CT slice

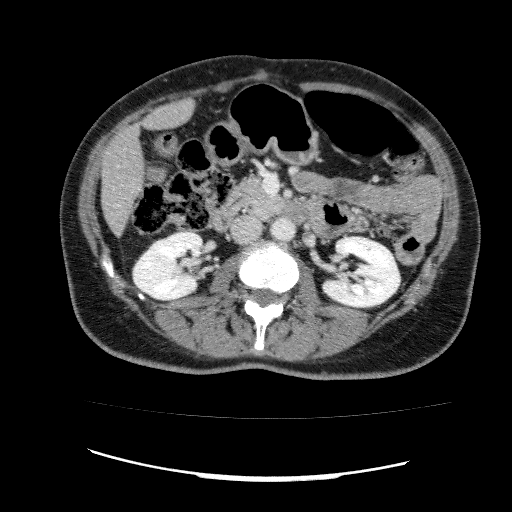
2 kidney regions appear at (133, 232, 201, 299), (323, 237, 399, 306). 2 liver regions appear at (145, 99, 194, 128), (100, 126, 143, 236).